Image width 240 mm, Brain
FLAIR magnetic resonance.
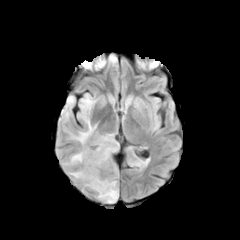
T1-weighted magnetic resonance.
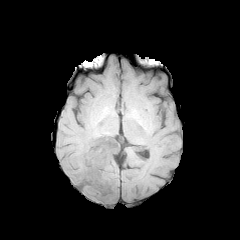
Post-contrast T1-weighted magnetic resonance.
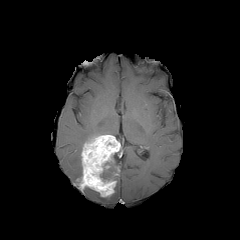
T2-weighted MR image.
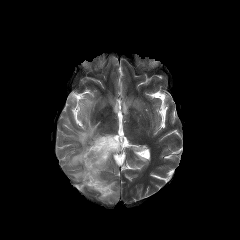
<segmentation>
  <non-enhancing_tumor_core>(100,156,116,182)</non-enhancing_tumor_core>
  <enhancing_tumor>(80,135,119,197)</enhancing_tumor>
  <edema>(69,93,99,146), (106,166,118,179), (62,150,81,166), (69,169,81,182), (97,183,118,203), (60,95,75,124)</edema>
</segmentation>